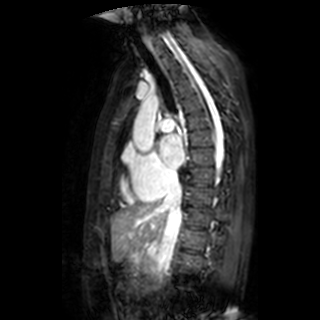 MRI slice.
left atrium: (left=158, top=134, right=184, bottom=169)